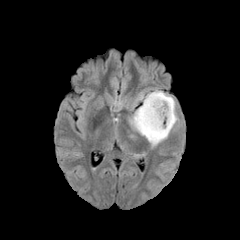
FLAIR magnetic resonance.
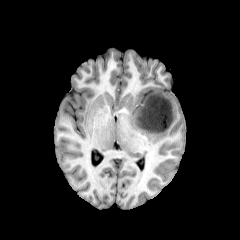
T1-weighted MRI of the same slice.
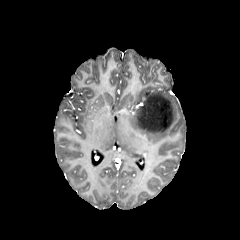
Same slice, post-contrast T1-weighted magnetic resonance.
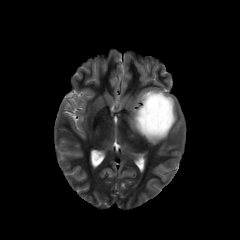
T2-weighted MR.
Head
Edema: bounding box (129, 87, 179, 146).
Non-enhancing tumor core: bounding box (135, 92, 171, 133).